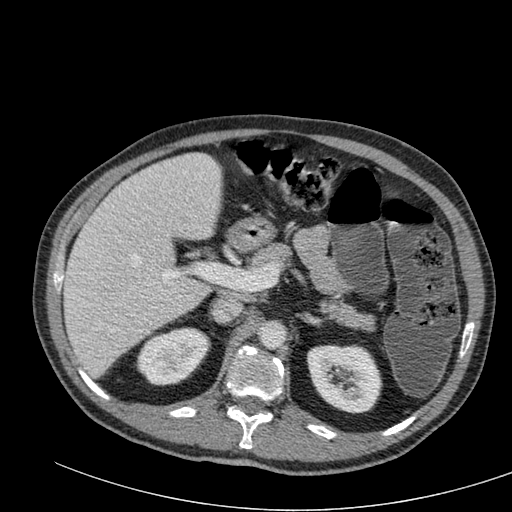
CT

Kidney: {"x1": 138, "y1": 329, "x2": 207, "y2": 384}, {"x1": 308, "y1": 346, "x2": 380, "y2": 412}.
Liver: {"x1": 60, "y1": 153, "x2": 220, "y2": 377}.